Abdomen | Computed tomography

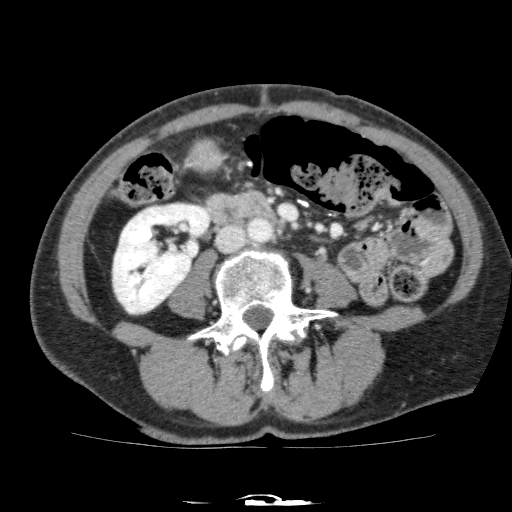

The kidney is at [113,204,209,313].